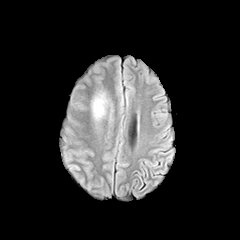
FLAIR MR image.
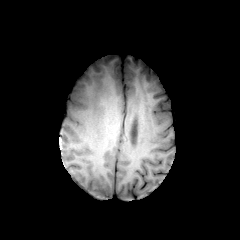
T1-weighted MRI.
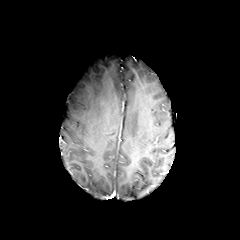
Post-contrast T1-weighted MR image.
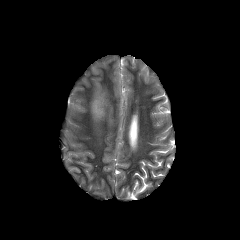
T2-weighted MR.
Brain
The edema is located at left=93, top=95, right=103, bottom=116.